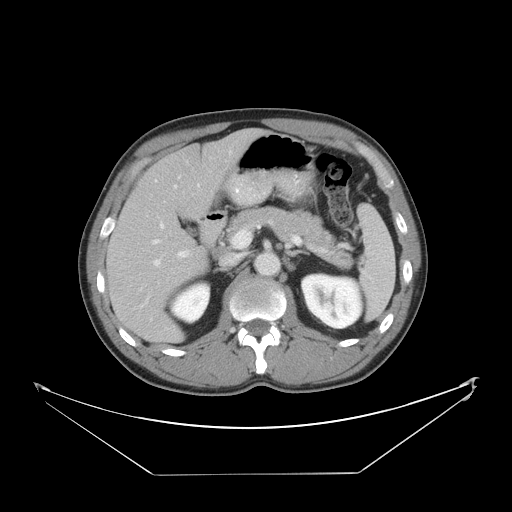

CT
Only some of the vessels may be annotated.
{"hepatic_vessel": ["l=154, t=256, r=161, b=265", "l=229, t=149, r=231, b=154", "l=141, t=296, r=148, b=306", "l=177, t=250, r=191, b=257", "l=174, t=185, r=176, b=187", "l=160, t=223, r=163, b=227", "l=152, t=239, r=160, b=244", "l=197, t=184, r=199, b=187", "l=178, t=176, r=180, b=178"]}